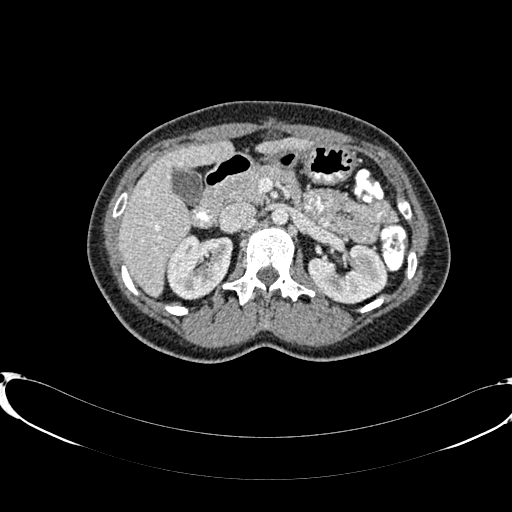
Computed tomography | Abdomen | 512x512 px
Segmented structures:
* liver: bbox(119, 142, 231, 296); bbox(258, 139, 310, 152)
* kidney: bbox(169, 237, 231, 297); bbox(310, 244, 385, 302)